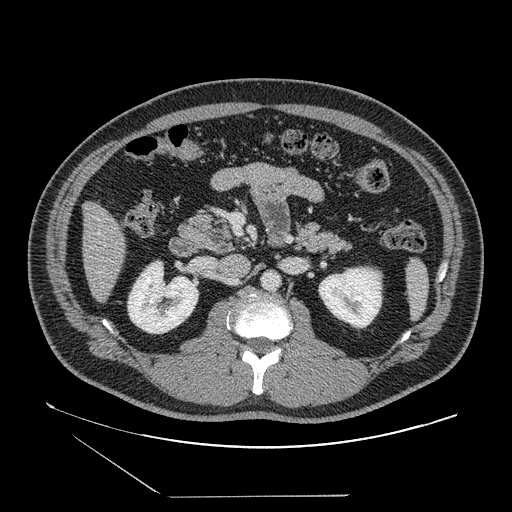 CT image. pancreas:
  - box(294, 222, 351, 256)
  - box(178, 211, 238, 255)
pancreatic_tumor:
  - box(209, 229, 226, 246)